FLAIR MRI.
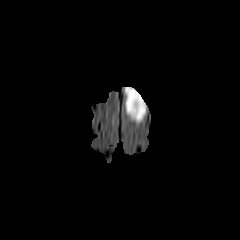
T1-weighted magnetic resonance.
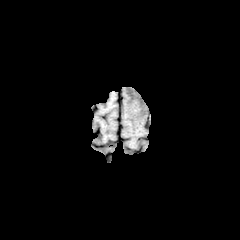
Post-contrast T1-weighted MR.
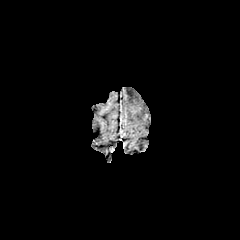
T2-weighted MR image.
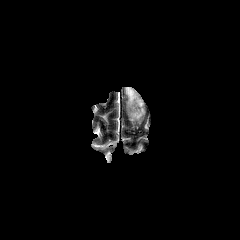
Brain.
Edema: [x1=124, y1=87, x2=146, y2=126].